FLAIR MRI.
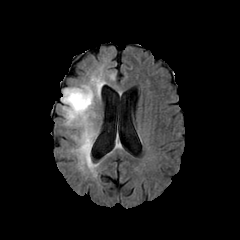
T1-weighted MRI.
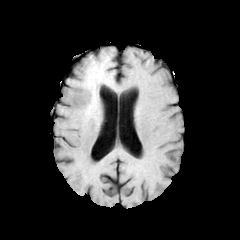
Post-contrast T1-weighted MR image.
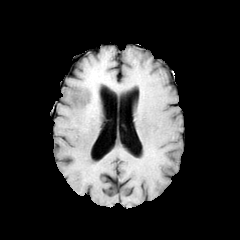
T2-weighted MRI.
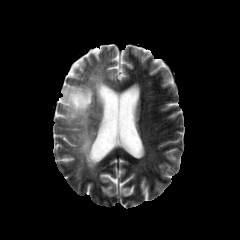
Head.
{
  "non-enhancing_tumor_core": [
    {"x1": 82, "y1": 104, "x2": 94, "y2": 120},
    {"x1": 85, "y1": 75, "x2": 99, "y2": 100}
  ],
  "edema": [
    {"x1": 61, "y1": 84, "x2": 98, "y2": 177},
    {"x1": 94, "y1": 84, "x2": 101, "y2": 105},
    {"x1": 93, "y1": 67, "x2": 105, "y2": 85}
  ]
}